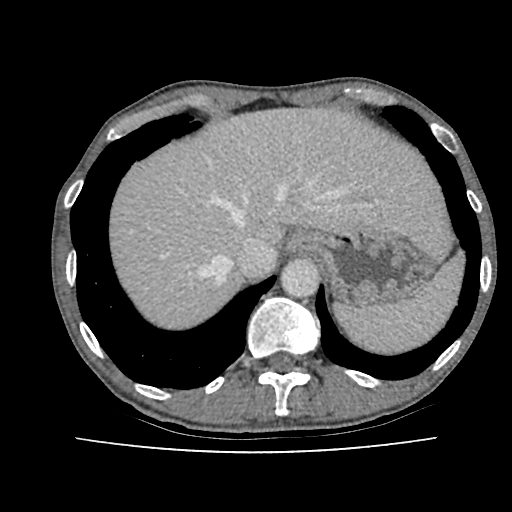

CT slice. - liver: l=109, t=108, r=451, b=327